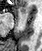

Image size 42x51. Hippocampus. MR image.

Anterior hippocampus: box=[22, 7, 25, 15].